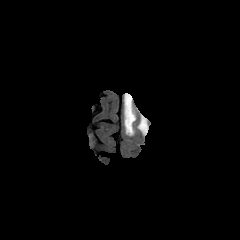
FLAIR MRI.
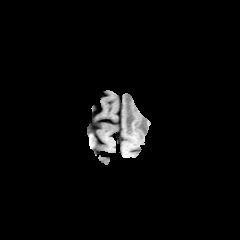
T1-weighted magnetic resonance of the same slice.
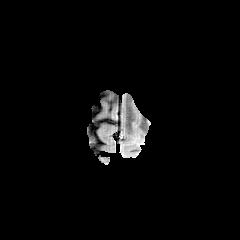
Same slice, post-contrast T1-weighted MRI.
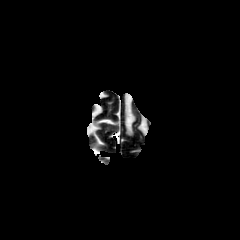
T2-weighted MR image.
Edema at [123, 93, 149, 137].